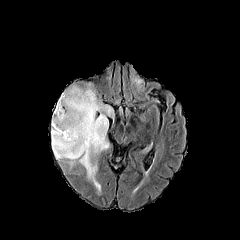
FLAIR magnetic resonance.
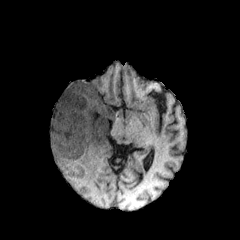
T1-weighted MR image.
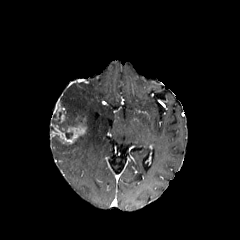
Same slice, post-contrast T1-weighted MR image.
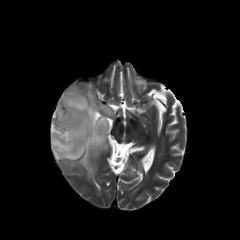
Same slice, T2-weighted MR.
Image size 240x240
Annotated regions:
- edema: 51:82:114:191
- enhancing tumor: 50:117:87:144
- non-enhancing tumor core: 52:108:67:122